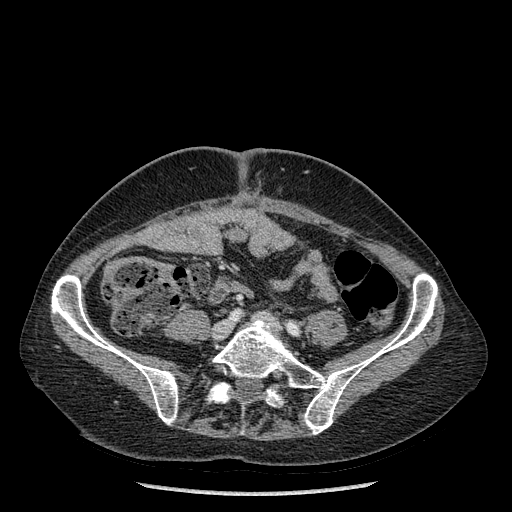 Computed tomography.

Bone = bbox=[208, 382, 234, 402]; bbox=[51, 274, 177, 424]; bbox=[212, 273, 437, 434]; bbox=[260, 385, 282, 406].